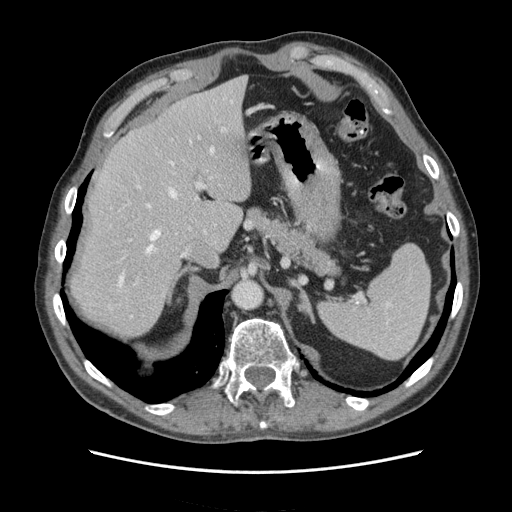
512x512 px. CT slice. Annotated regions:
- spleen: <bbox>318, 245, 430, 358</bbox>